512x512 px. CT scan slice. 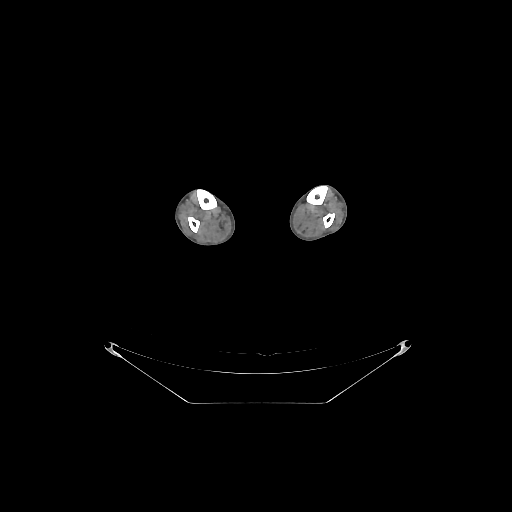

bone:
  - region(323, 213, 334, 227)
  - region(188, 217, 199, 232)
  - region(197, 189, 216, 209)
  - region(307, 186, 327, 204)